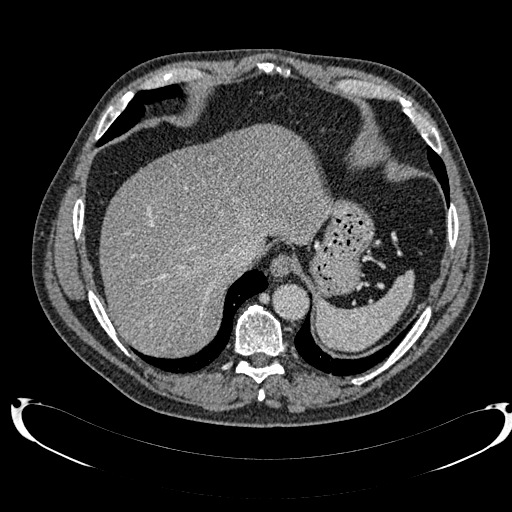
CT slice. Liver. 512x512.

The liver appears at [100,125,328,357]. The liver lesion is bounded by [145,134,255,221].